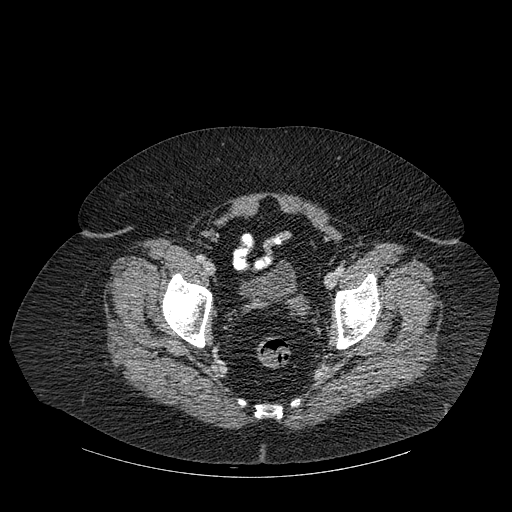

Image size 512x512 | CT scan slice

<segmentation>
  <bone>box=[335, 274, 379, 348]; box=[163, 273, 211, 347]; box=[255, 405, 282, 418]</bone>
</segmentation>